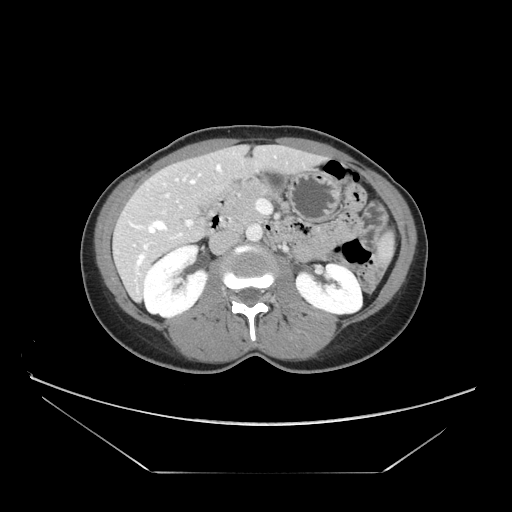
512x512 | CT
pancreas: [219, 179, 287, 230]